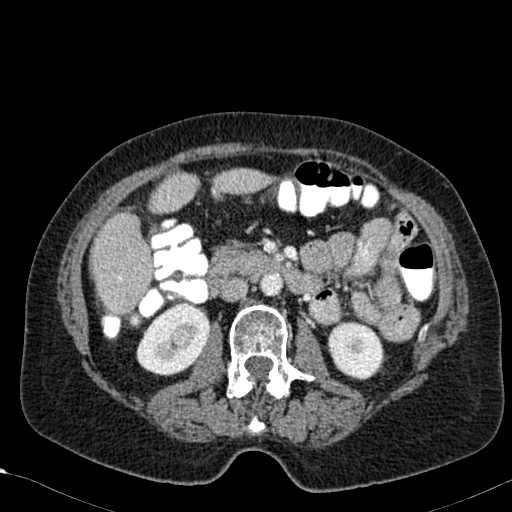 Computed tomography

3 liver regions are bounded by 214,169,270,192; 150,174,197,212; 92,213,151,312. 2 kidney regions are bounded by 137,299,209,374; 329,323,382,378.